Slice 41 of 101; Computed tomography

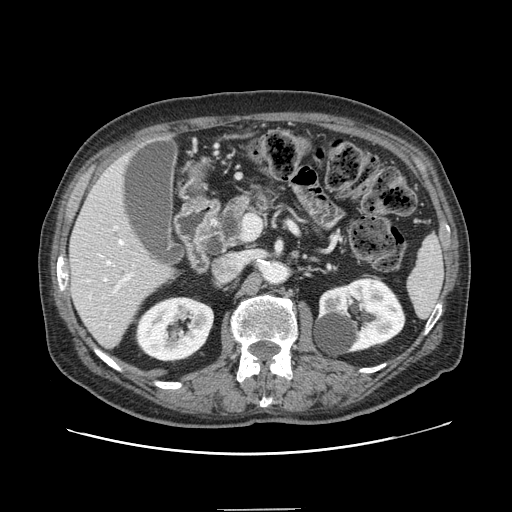
The pancreas is bounded by l=202, t=182, r=278, b=253.